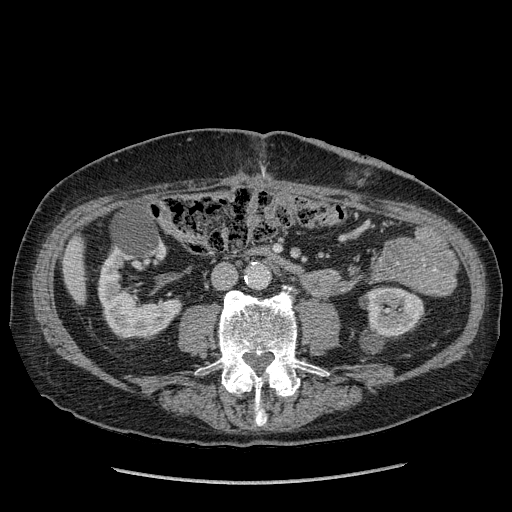
CT image | Abdomen

3 kidney regions are bounded by region(156, 243, 165, 259); region(364, 287, 423, 336); region(98, 247, 180, 336). The liver is bounded by region(63, 235, 85, 305).